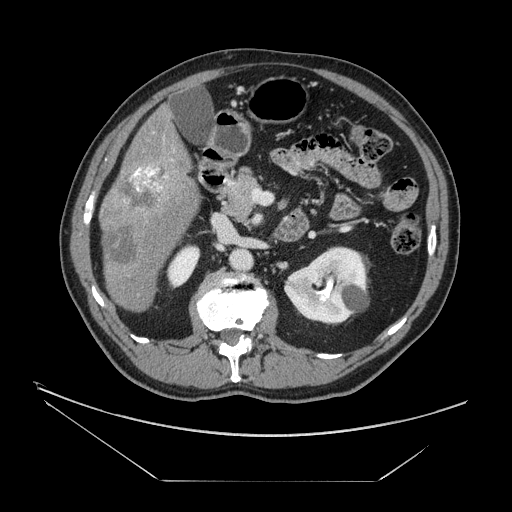
Computed tomography | 512x512 | Liver

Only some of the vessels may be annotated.
Annotated regions:
• liver tumor: 118 167 169 209, 105 229 137 265